FLAIR MR image.
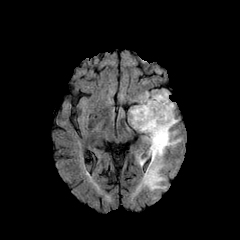
T1-weighted MRI.
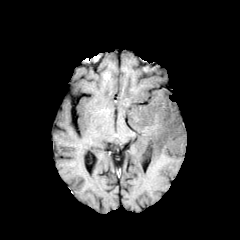
Post-contrast T1-weighted MR image.
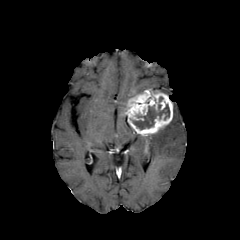
T2-weighted MR.
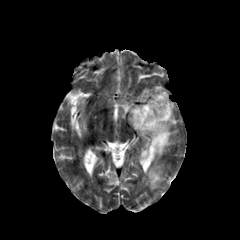
Image size 240x240.
The enhancing tumor is at 124 89 173 136. 2 edema regions are located at 144 105 180 188, 138 154 146 166. 2 non-enhancing tumor core regions appear at 159 105 169 118, 133 107 157 129.